Brain | Slice 110 of 155 | Image size 240x240 | Field of view 240x240 mm
FLAIR MRI.
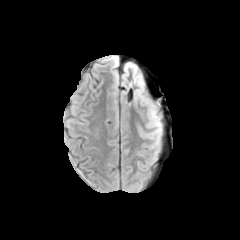
T1-weighted MR image.
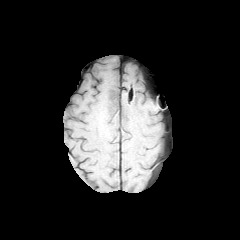
Post-contrast T1-weighted MRI.
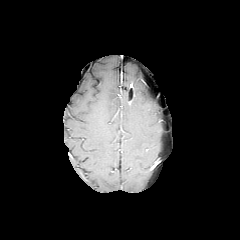
T2-weighted magnetic resonance.
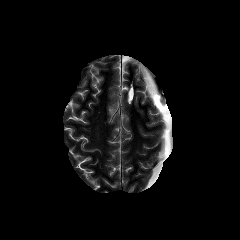
edema: <bbox>140, 88, 162, 127</bbox>, <bbox>146, 127, 163, 144</bbox>